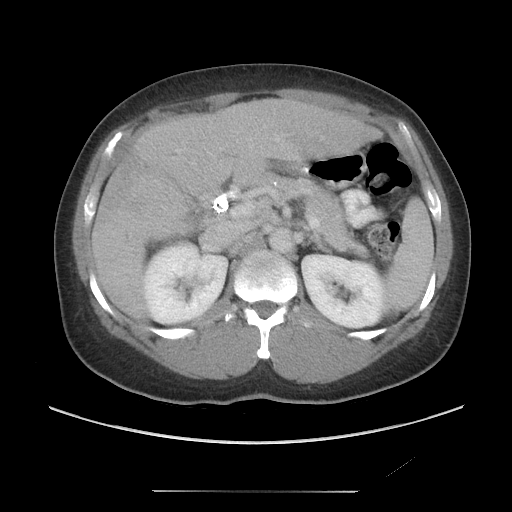

Abdomen | CT
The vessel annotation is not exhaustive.
The liver tumor appears at bbox(96, 154, 147, 227). 3 hepatic vessel regions appear at bbox(208, 152, 211, 154); bbox(236, 140, 237, 141); bbox(175, 148, 183, 152).